FLAIR MRI.
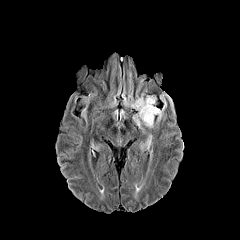
T1-weighted MR image.
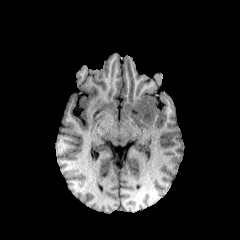
Post-contrast T1-weighted MR.
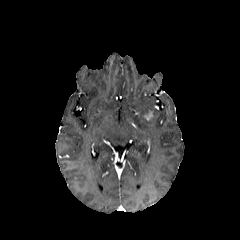
T2-weighted MR.
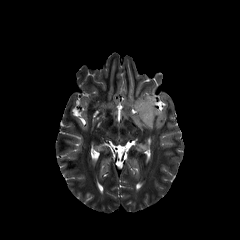
Brain
Edema — (131,93,171,128).